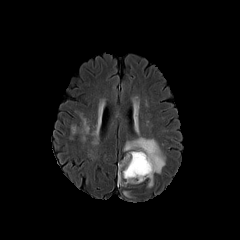
FLAIR MRI.
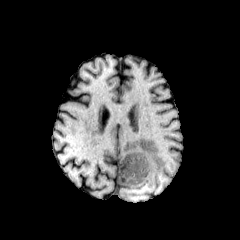
T1-weighted magnetic resonance.
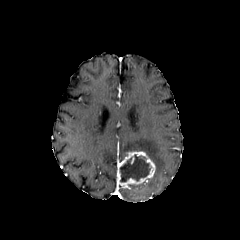
Post-contrast T1-weighted magnetic resonance.
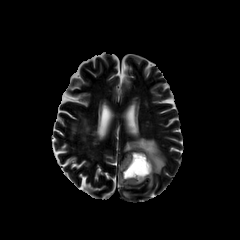
T2-weighted MRI.
Head
The enhancing tumor is bounded by (x1=117, y1=150, x2=155, y2=188). The non-enhancing tumor core is located at (x1=120, y1=155, x2=150, y2=182). The edema is at (x1=124, y1=137, x2=165, y2=173).